CT image, Slice 379 of 751, Abdomen 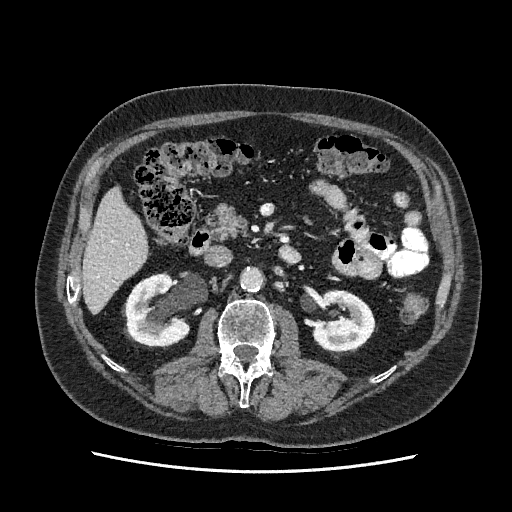 <segmentation>
  <kidney>307 291 374 350, 126 275 188 345</kidney>
  <liver>82 187 146 312</liver>
</segmentation>